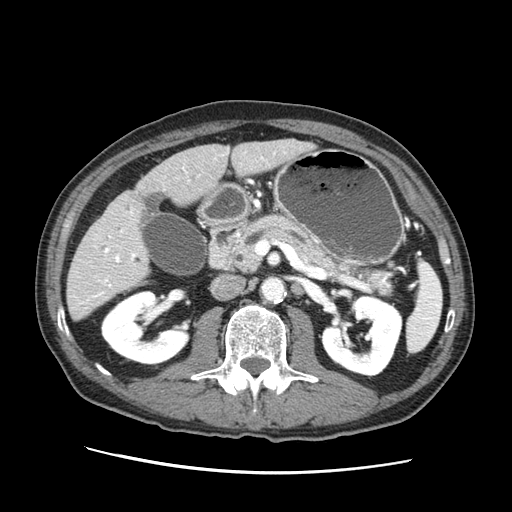 Computed tomography
Findings:
- pancreas: {"x1": 228, "y1": 218, "x2": 391, "y2": 294}